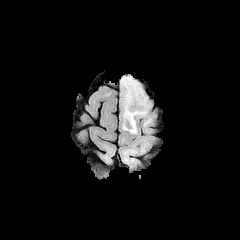
FLAIR magnetic resonance.
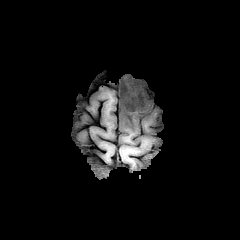
T1-weighted MRI.
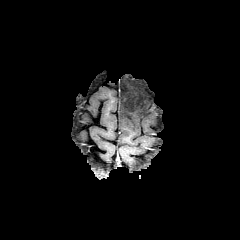
Post-contrast T1-weighted MR image.
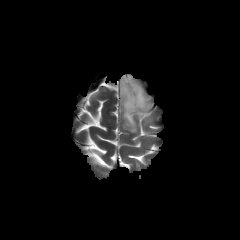
T2-weighted MR image of the same slice.
2 non-enhancing tumor core regions appear at (128, 106, 139, 125), (122, 142, 137, 160). The edema is at (120, 75, 151, 133).